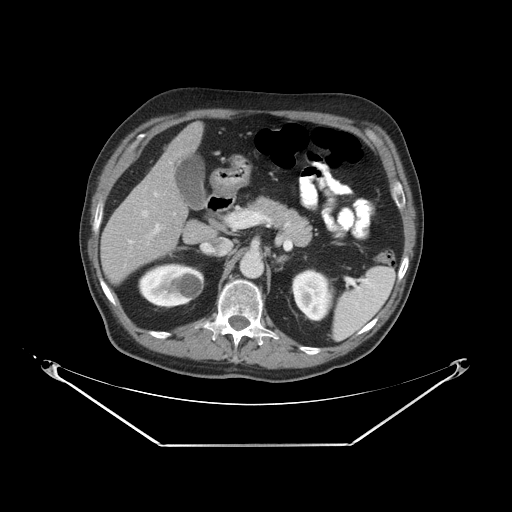 Liver, 512x512, CT
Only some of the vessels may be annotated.
hepatic vessel: [145, 203, 146, 204], [141, 210, 148, 217], [168, 161, 171, 164], [173, 213, 175, 214], [127, 240, 133, 243], [147, 222, 164, 238], [153, 191, 159, 196]